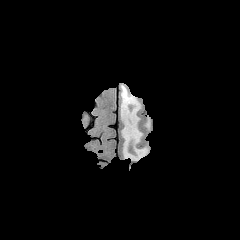
FLAIR MR image.
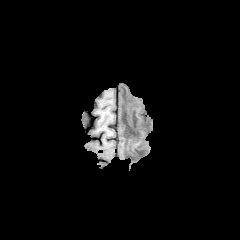
T1-weighted MR image.
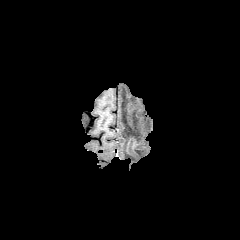
Post-contrast T1-weighted MRI.
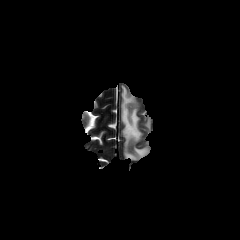
T2-weighted MRI.
{"edema": ["rect(120, 85, 148, 159)"], "non-enhancing_tumor_core": ["rect(124, 104, 136, 129)"]}